CT slice
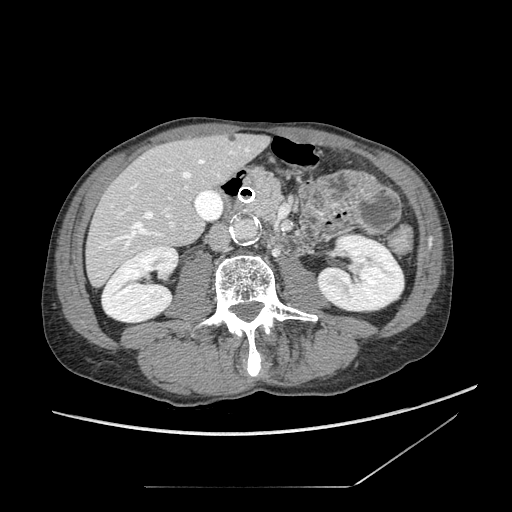
<segmentation>
  <pancreas>248:172:282:221</pancreas>
</segmentation>